CT. Slice 180/811. 512x512 px. Lower abdomen. 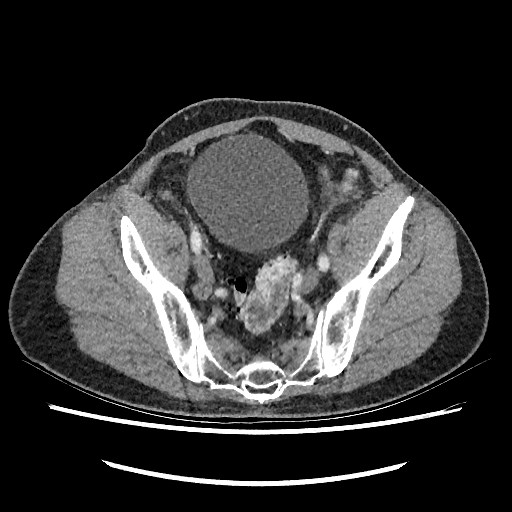 urinary bladder: <box>186,131,309,252</box>